Slice 19/132; Abdomen; CT scan slice

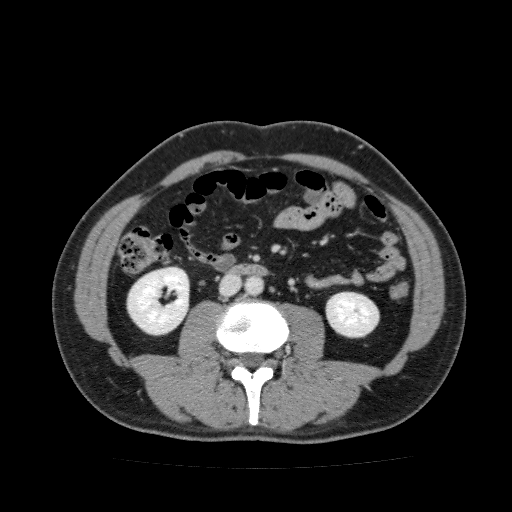 kidney: [326,292,378,336], [127,267,188,334]